Abdomen, CT slice, Slice 55 of 117
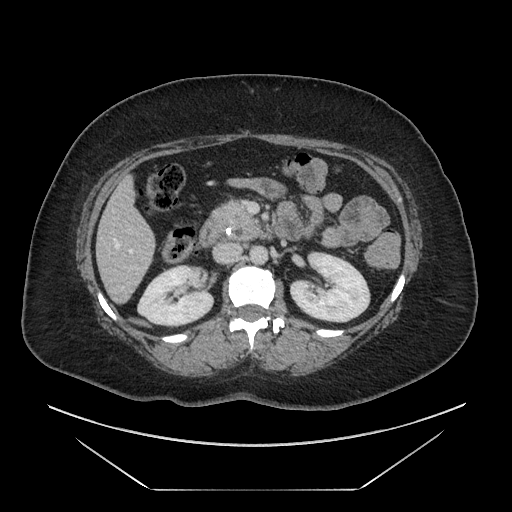 Segmented structures:
• pancreas: x1=223 y1=203 x2=259 y2=239